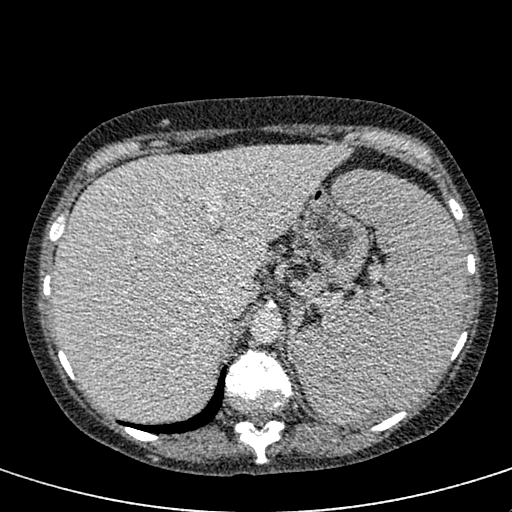

Liver. CT scan slice.

Liver at l=54, t=146, r=354, b=419.